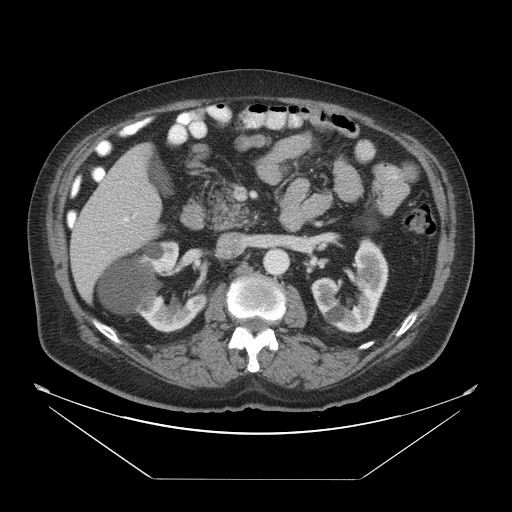 CT.

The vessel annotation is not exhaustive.
{"hepatic_vessel": ["bbox=[125, 217, 127, 220]"]}